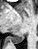
Magnetic resonance
The posterior hippocampus lies within rect(11, 35, 24, 42).